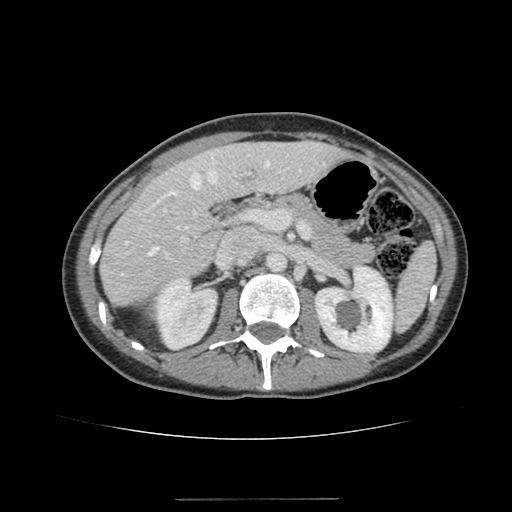 512x512 px | CT slice
Liver = (100,140,348,306).
Kidney = (315,267,392,352), (156,278,216,348).